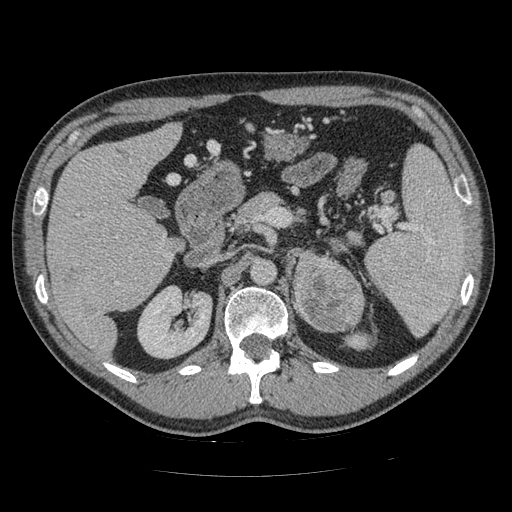

CT image; Image size 512x512; Abdomen

{
  "pancreatic_tumor": [
    "[x1=296, y1=253, x2=363, y2=330]"
  ],
  "pancreas": [
    "[x1=307, y1=245, x2=355, y2=277]",
    "[x1=240, y1=193, x2=279, y2=219]"
  ]
}